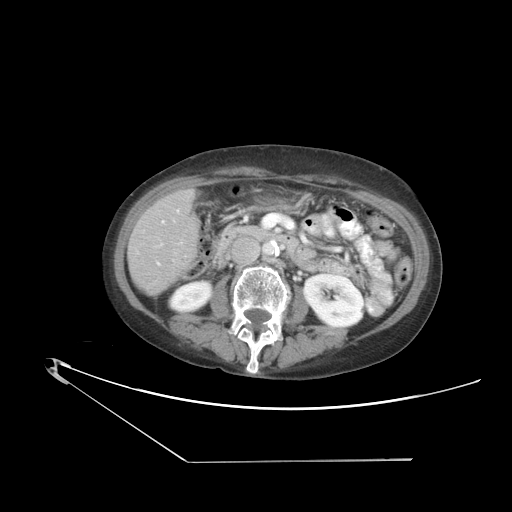
CT scan slice
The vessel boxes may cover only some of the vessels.
- hepatic vessel: <bbox>177, 210, 179, 212</bbox>, <bbox>162, 221, 164, 223</bbox>, <bbox>157, 262, 159, 264</bbox>